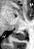
Hippocampus; MR image

The posterior hippocampus is bounded by rect(12, 31, 26, 39).